Computed tomography. Slice index 540.
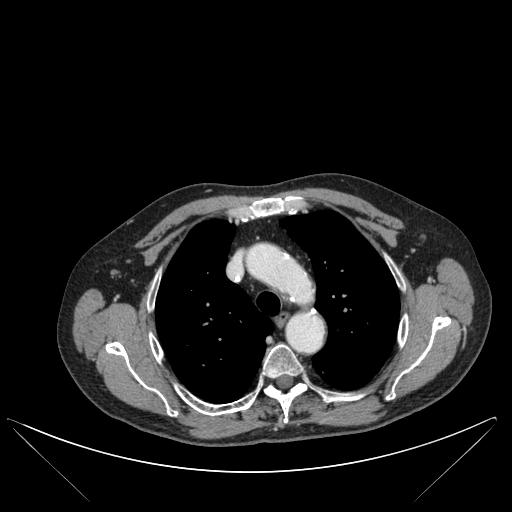

<segmentation>
  <bone>(175,388,258,415), (398,314,408,346), (149,333,162,361), (262,344,302,377), (147,276,156,310), (390,261,400,284), (105,342,177,416), (319,391,363,401), (264,381,308,422), (242,196,301,221), (386,316,450,399)</bone>
  <lung>(280,211,399,390), (155,219,279,403)</lung>
</segmentation>